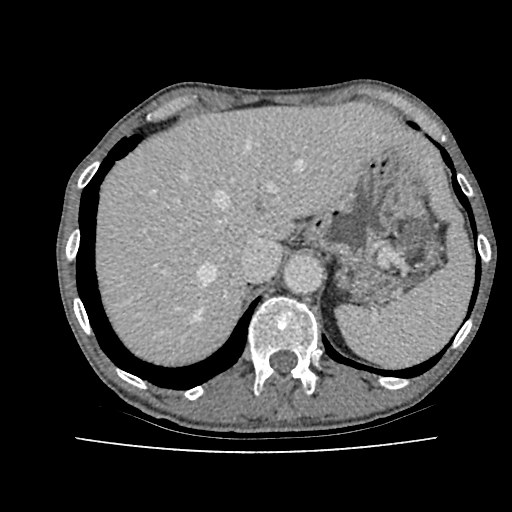 Computed tomography

Liver at [418, 158, 439, 178], [94, 104, 404, 365], [442, 197, 450, 210].